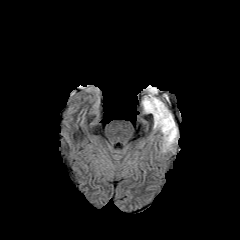
FLAIR magnetic resonance.
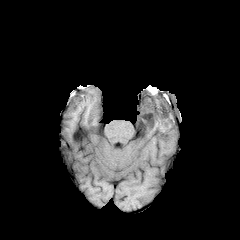
T1-weighted MR of the same slice.
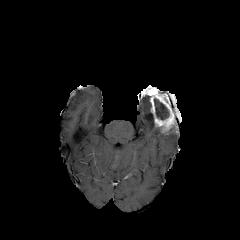
Post-contrast T1-weighted MR.
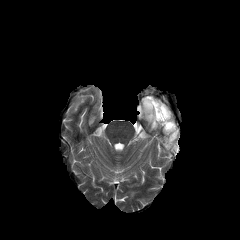
T2-weighted magnetic resonance.
Annotated regions:
* non-enhancing tumor core: bbox(147, 88, 167, 96); bbox(142, 95, 151, 109); bbox(155, 99, 167, 119)
* enhancing tumor: bbox(141, 90, 177, 133)
* edema: bbox(142, 98, 149, 113); bbox(153, 125, 178, 152)